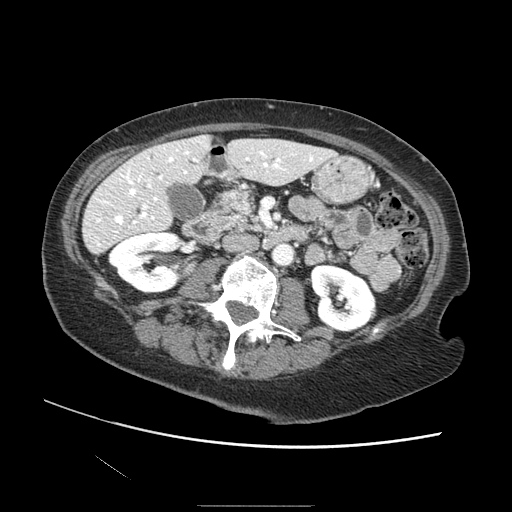
CT image | 512x512
Findings:
- pancreas: [x1=216, y1=189, x2=264, y2=232]
- pancreatic tumor: [x1=231, y1=197, x2=250, y2=216]